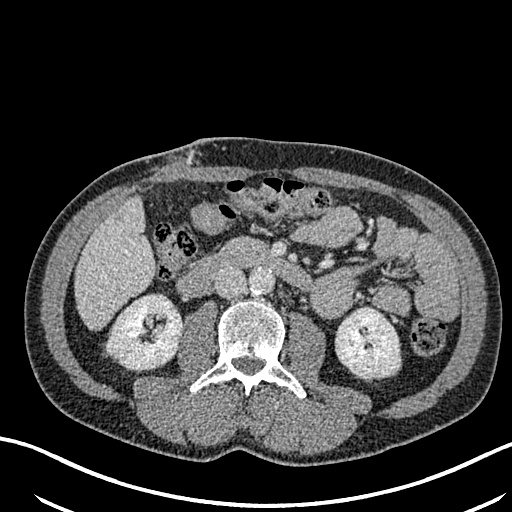
Liver | CT slice
{"kidney": ["x1=336 y1=308 x2=400 y2=377", "x1=108 y1=295 x2=181 y2=369"], "hepatic_lesion": ["x1=115 y1=211 x2=123 y2=220"], "liver": ["x1=75 y1=197 x2=152 y2=328"]}